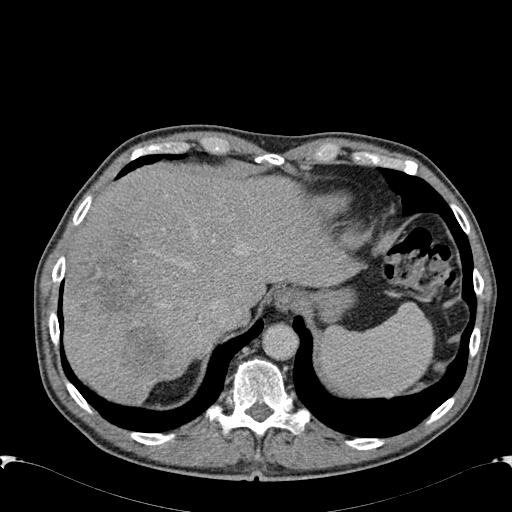 Computed tomography, Abdomen

liver:
  - 63, 166, 357, 404
liver_lesion:
  - 68, 234, 147, 312
  - 122, 327, 166, 375